FLAIR magnetic resonance.
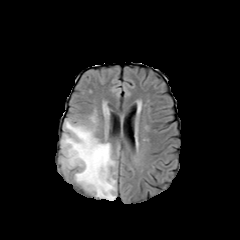
T1-weighted MR image.
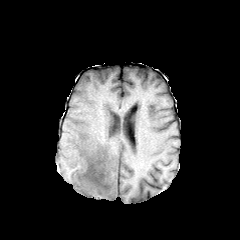
Post-contrast T1-weighted MR image.
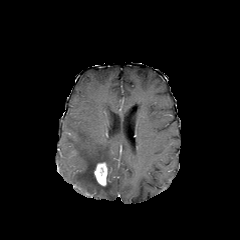
T2-weighted magnetic resonance.
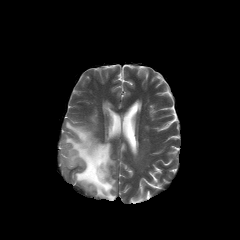
Head
Enhancing tumor: bounding box (94, 162, 107, 185).
Non-enhancing tumor core: bounding box (84, 156, 110, 194).
Edema: bounding box (60, 119, 116, 200).